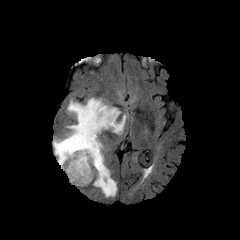
FLAIR MR.
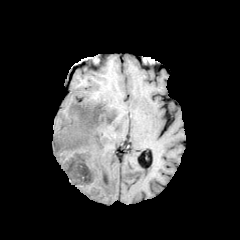
T1-weighted MR image.
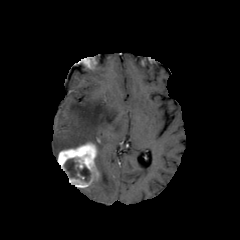
Same slice, post-contrast T1-weighted MR.
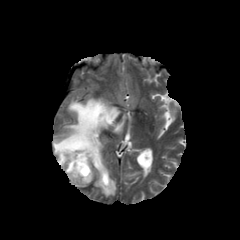
Same slice, T2-weighted magnetic resonance.
Non-enhancing tumor core = [x1=65, y1=159, x2=76, y2=176], [x1=79, y1=167, x2=90, y2=180].
Edema = [x1=53, y1=97, x2=127, y2=197].
Enhancing tumor = [x1=57, y1=142, x2=100, y2=187].